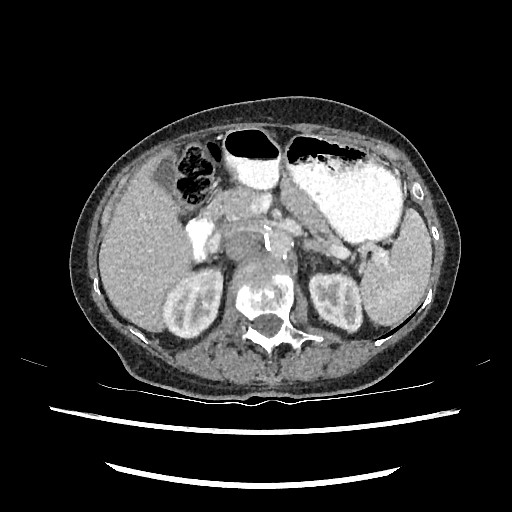 Computed tomography; Abdomen
2 kidney regions are bounded by box(163, 271, 221, 337); box(310, 275, 361, 329). The liver appears at box(99, 157, 190, 330).